FLAIR MRI.
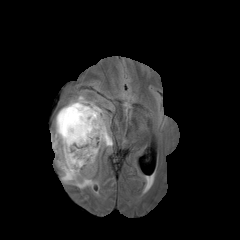
T1-weighted MR.
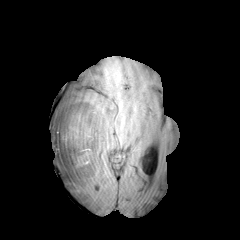
Post-contrast T1-weighted magnetic resonance.
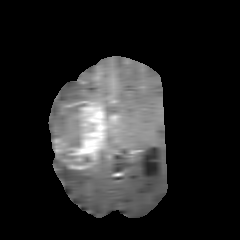
T2-weighted magnetic resonance.
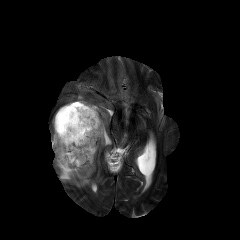
Brain
Findings:
• edema: x1=104 y1=115 x2=112 y2=148, x1=52 y1=94 x2=86 y2=128, x1=54 y1=160 x2=97 y2=188
• non-enhancing tumor core: x1=55 y1=154 x2=73 y2=169, x1=53 y1=104 x2=84 y2=138
• enhancing tumor: x1=53 y1=101 x2=108 y2=169